CT slice; Slice index 45; Field of view 450 mm wide, 2.50 mm slice spacing; 512x512 px 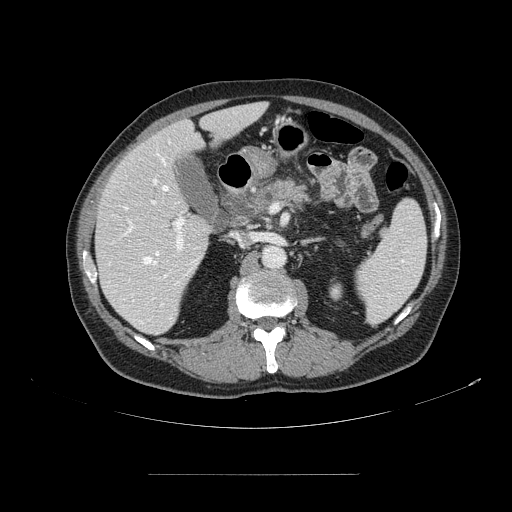

The pancreas is bounded by 248 176 318 216.